FLAIR MR image.
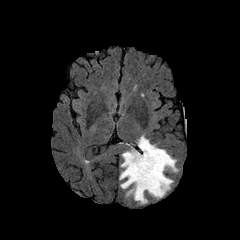
T1-weighted magnetic resonance.
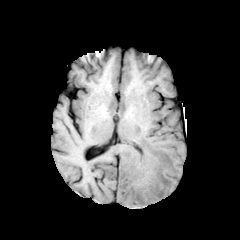
Post-contrast T1-weighted MR image.
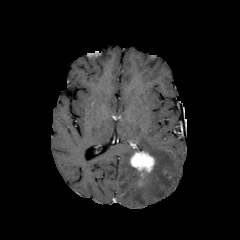
T2-weighted magnetic resonance.
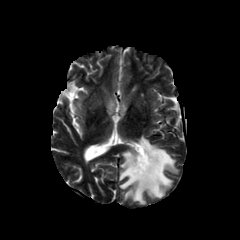
Head
The edema is bounded by <bbox>119, 135, 178, 204</bbox>. The enhancing tumor is at <bbox>128, 149, 156, 186</bbox>.